Computed tomography

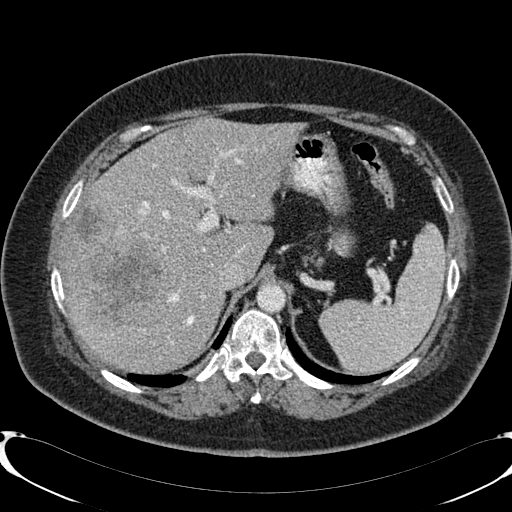 {
  "liver_lesion": [
    "70 205 162 326"
  ],
  "liver": [
    "65 118 305 369"
  ]
}